Field of view 422 mm wide, 1.50 mm slice spacing. CT image. 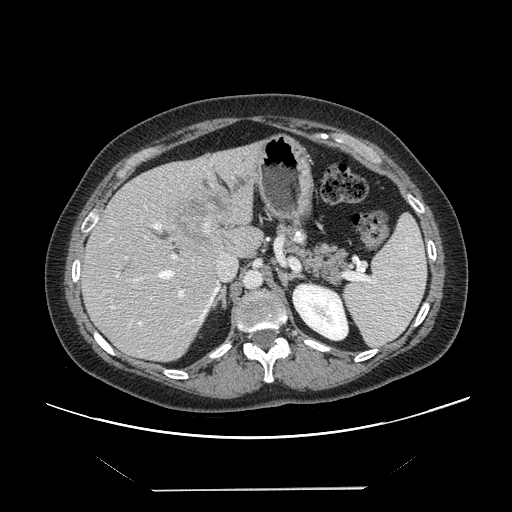

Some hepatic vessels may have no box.
Liver tumor: bounding box (171, 187, 224, 247).
Hepatic vessel: bounding box (116, 274, 118, 276), (139, 322, 141, 324), (217, 252, 235, 280), (110, 306, 115, 308), (108, 239, 111, 241), (177, 290, 184, 298), (154, 268, 174, 279), (212, 281, 218, 284), (132, 277, 140, 280), (125, 257, 126, 258), (172, 254, 176, 259), (152, 222, 161, 230).